240x240.
FLAIR magnetic resonance.
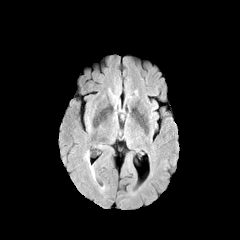
T1-weighted MR.
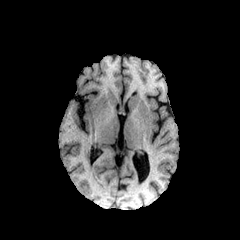
Post-contrast T1-weighted MR.
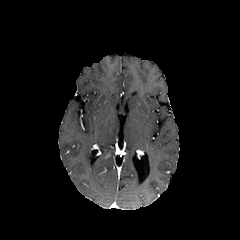
T2-weighted MR.
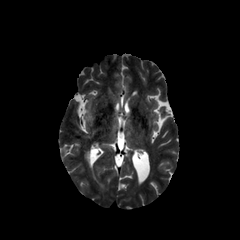
- edema: box=[83, 150, 96, 182]